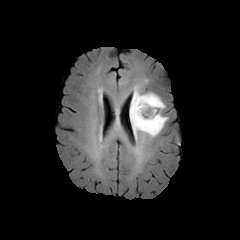
FLAIR magnetic resonance.
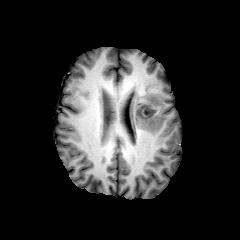
T1-weighted magnetic resonance.
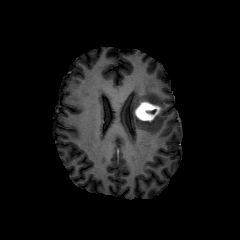
Post-contrast T1-weighted MRI of the same slice.
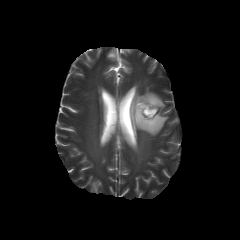
Same slice, T2-weighted MR image.
Brain | 240x240
The edema appears at x1=130 y1=86 x2=168 y2=141. The enhancing tumor is bounded by x1=134 y1=101 x2=160 y2=122.